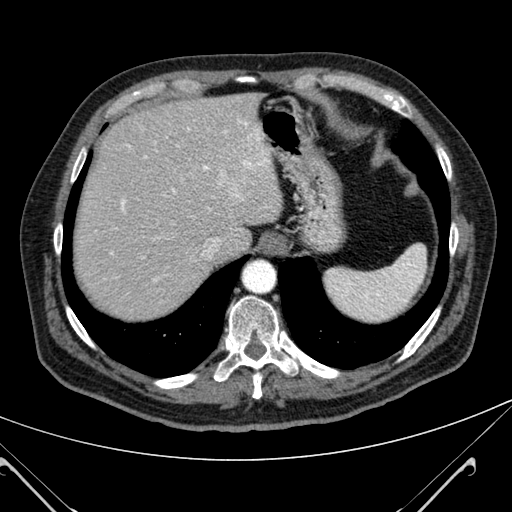

Computed tomography, 512x512
Liver: bounding box [73, 90, 284, 321].